Slice index 60 | Field of view 700x700 mm | CT scan slice

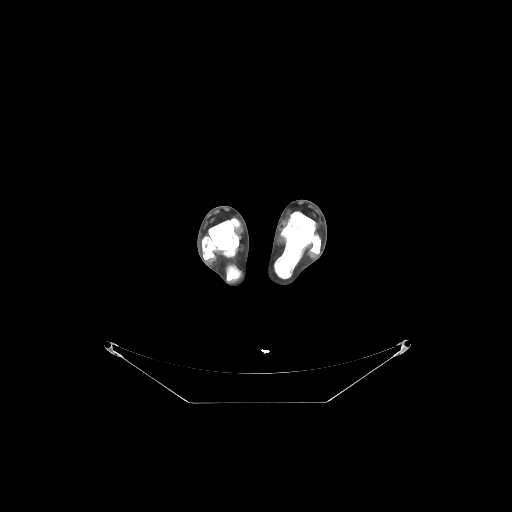

3 bone regions appear at region(202, 218, 240, 259); region(227, 265, 240, 281); region(274, 212, 320, 278).